FLAIR MR image.
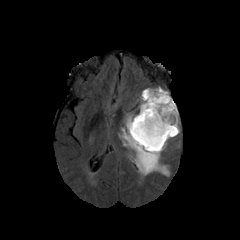
T1-weighted MR.
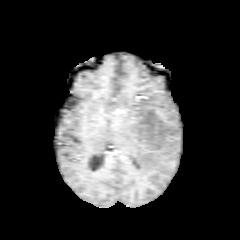
Post-contrast T1-weighted MR image.
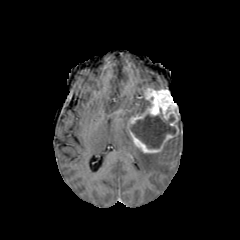
T2-weighted MR.
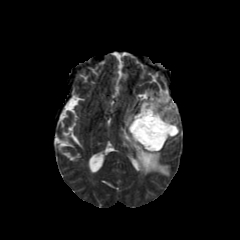
<segmentation>
  <edema>box(121, 127, 170, 176); box(137, 100, 146, 113)</edema>
  <enhancing_tumor>box(127, 87, 179, 153)</enhancing_tumor>
  <non-enhancing_tumor_core>box(130, 114, 176, 148)</non-enhancing_tumor_core>
</segmentation>